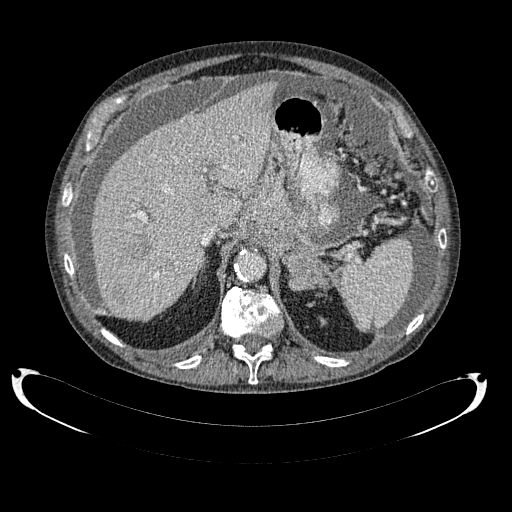 Abdomen. CT slice. Liver: bounding box (92, 81, 276, 319).
Focal liver lesion: bounding box (123, 236, 149, 263), (114, 290, 127, 304), (165, 262, 173, 271), (196, 205, 213, 218).